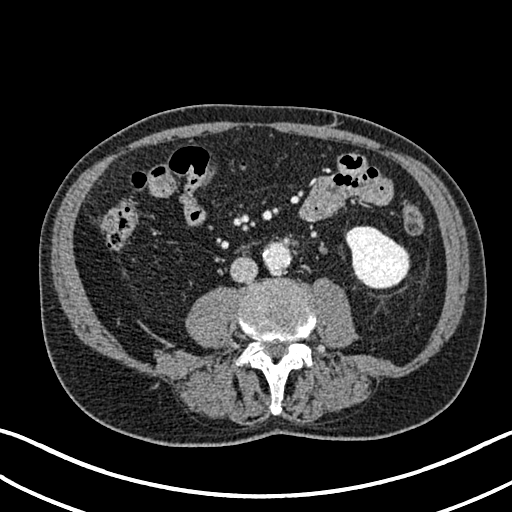

CT slice. Abdomen.
Annotated regions:
- kidney: box=[346, 227, 408, 287]